CT image, Slice 105 of 158
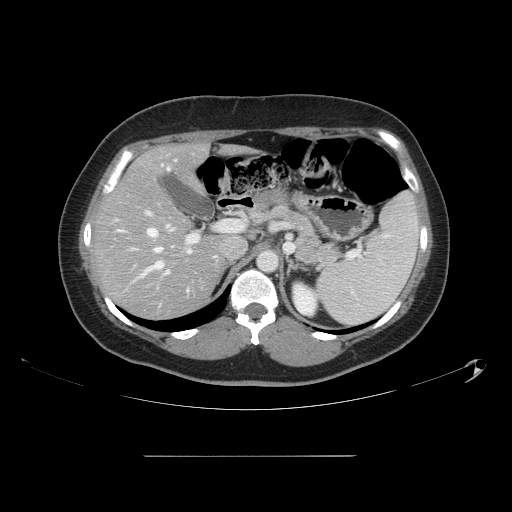
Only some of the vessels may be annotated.
9 hepatic vessel regions are located at (left=155, top=247, right=161, bottom=251), (left=187, top=248, right=191, bottom=252), (left=167, top=225, right=172, bottom=230), (left=146, top=211, right=150, bottom=214), (left=117, top=230, right=120, bottom=230), (left=142, top=262, right=162, bottom=275), (left=165, top=270, right=169, bottom=273), (left=147, top=228, right=156, bottom=235), (left=167, top=167, right=169, bottom=169).